FLAIR MR.
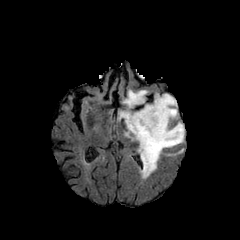
T1-weighted magnetic resonance.
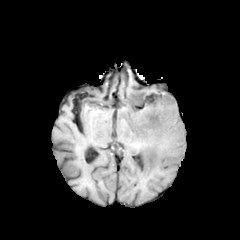
Post-contrast T1-weighted MR image.
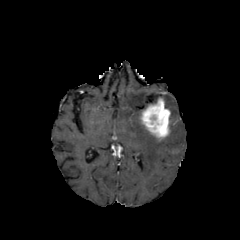
T2-weighted MR.
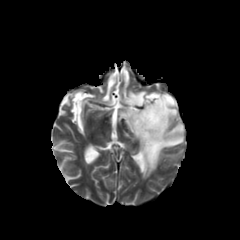
The enhancing tumor is bounded by box=[140, 96, 170, 140]. The edema lies within box=[117, 89, 184, 178].